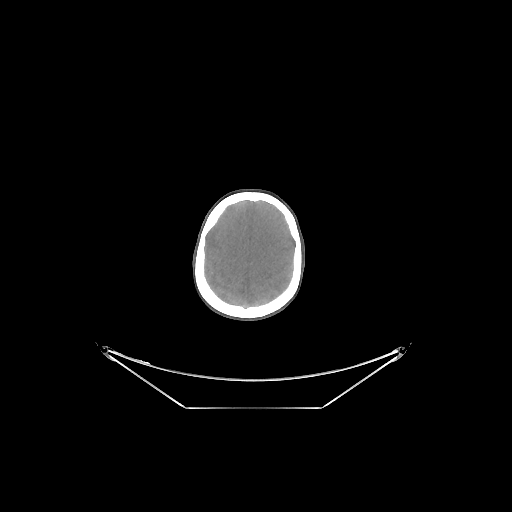 CT image, Brain, Image size 512x512

The bone lies within bbox(195, 192, 301, 317). The brain is at bbox(204, 200, 295, 308).